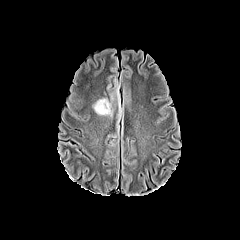
FLAIR MRI.
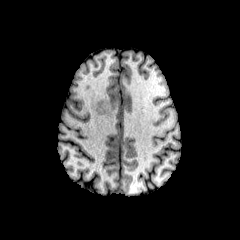
T1-weighted magnetic resonance.
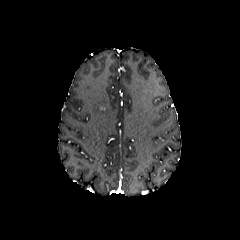
Post-contrast T1-weighted MR image.
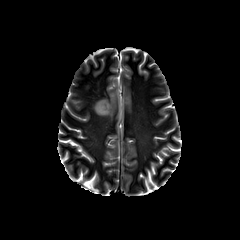
Same slice, T2-weighted MR image.
Head. 240x240.
Annotated regions:
- edema: region(93, 98, 113, 117)